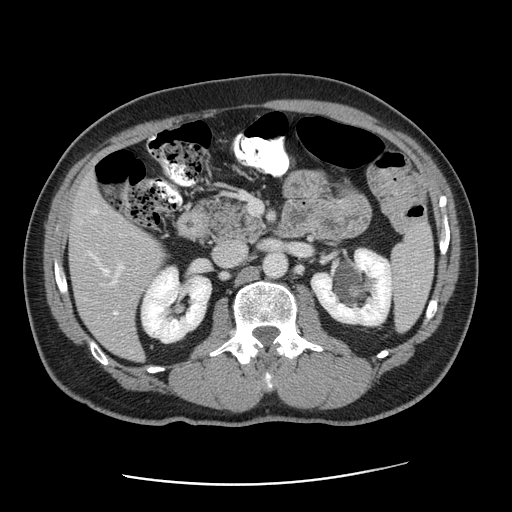

CT image
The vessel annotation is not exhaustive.
{
  "hepatic_vessel": [
    "(115,312,116,314)",
    "(104,269,108,273)",
    "(92,210,96,212)",
    "(112,264,122,283)"
  ]
}